FLAIR MR.
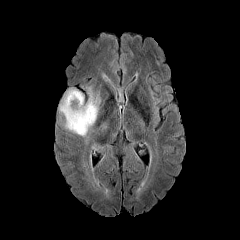
T1-weighted magnetic resonance.
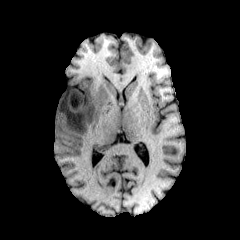
Post-contrast T1-weighted MR image.
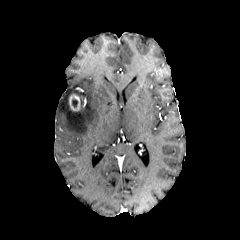
T2-weighted magnetic resonance.
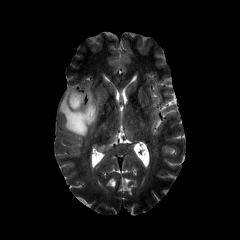
240x240 px; Brain
Enhancing tumor at bbox(68, 93, 83, 111).
Edema at bbox(56, 86, 99, 137).